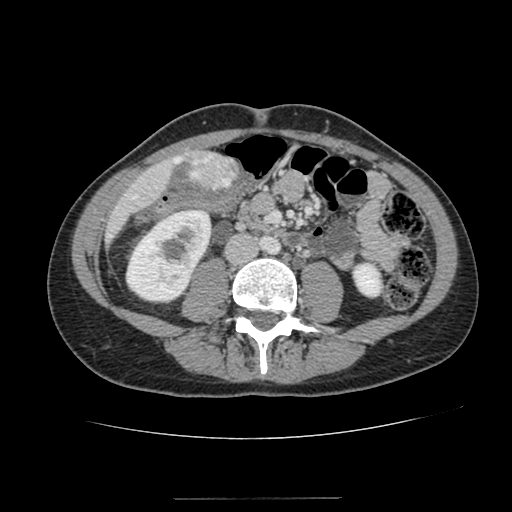
CT image

2 kidney regions are bounded by bbox=[354, 264, 380, 295]; bbox=[127, 211, 210, 300]. The hepatic lesion is located at bbox=[190, 152, 236, 188]. The liver lies within bbox=[104, 150, 207, 244].